CT, Image size 512x512, Slice 116/135

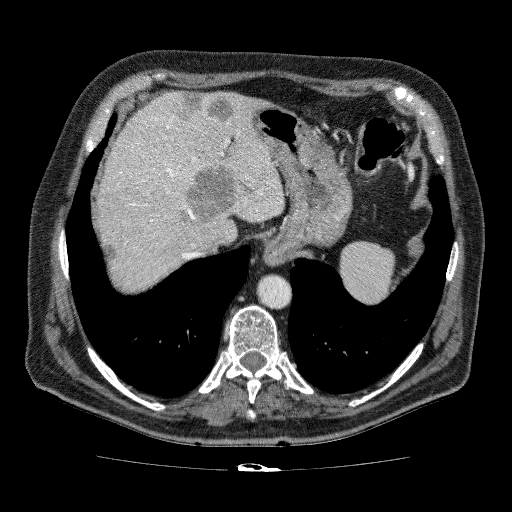

{
  "focal_liver_lesion": [
    "bbox(231, 130, 241, 145)",
    "bbox(176, 211, 198, 229)",
    "bbox(175, 91, 235, 122)",
    "bbox(183, 162, 239, 224)",
    "bbox(102, 242, 119, 263)",
    "bbox(243, 182, 258, 196)"
  ],
  "liver": [
    "bbox(97, 91, 283, 293)"
  ]
}